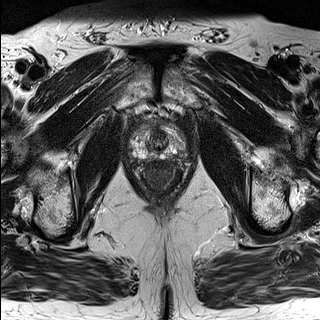
T2-weighted MR image.
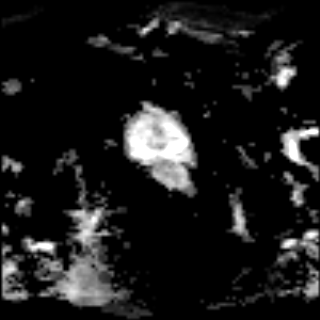
ADC MRI of the same slice.
Image size 320x320
Prostate peripheral zone: bounding box bbox=[126, 122, 189, 163].
Prostate transition zone: bounding box bbox=[145, 122, 167, 150].